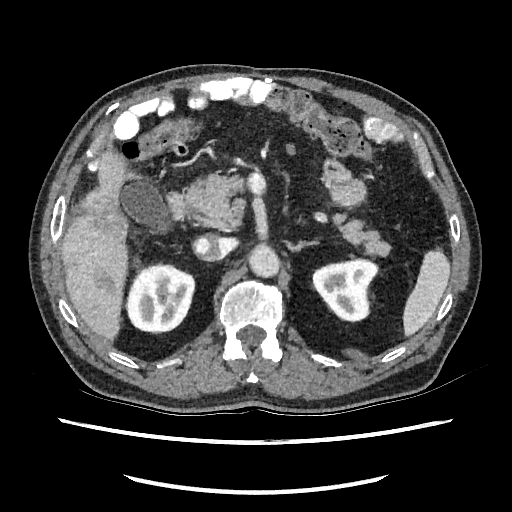 Abdomen; CT slice
2 liver lesion regions are bounded by box=[94, 199, 127, 238]; box=[94, 269, 115, 291]. The liver is at box=[62, 152, 127, 338]. 2 kidney regions appear at box=[125, 263, 194, 333]; box=[313, 258, 378, 321].